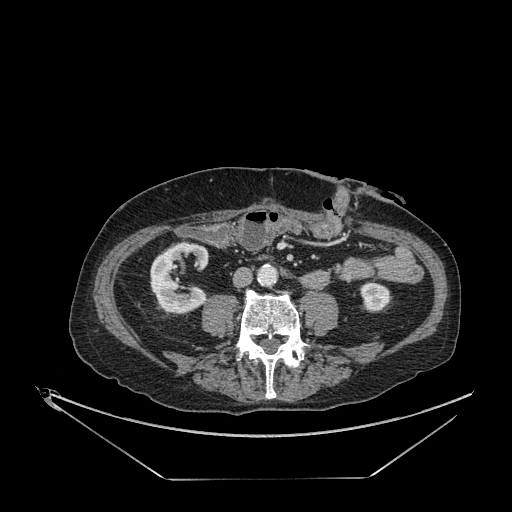

Abdomen; Computed tomography; 512x512 px
• kidney: (151,243,207,312), (360,283,390,310)